Slice index 49 | Brain | 240x240
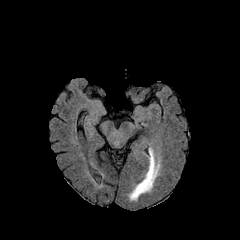
FLAIR MR image.
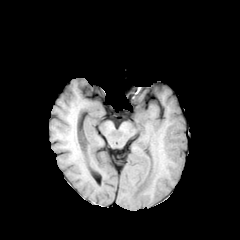
T1-weighted MR image of the same slice.
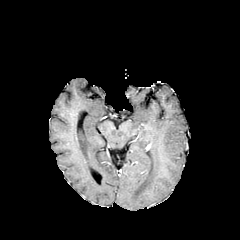
Post-contrast T1-weighted magnetic resonance.
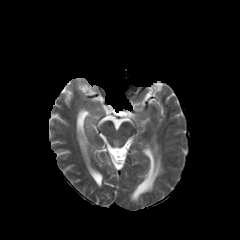
T2-weighted MR of the same slice.
Edema: bounding box x1=130 y1=148 x2=159 y2=201.